Brain, 240x240, Slice 78 of 155
FLAIR MR image.
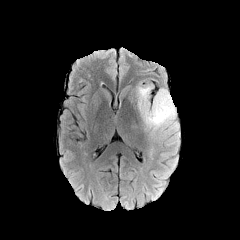
T1-weighted magnetic resonance.
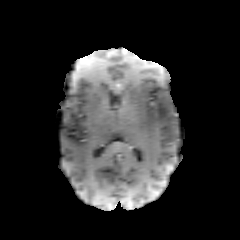
Post-contrast T1-weighted magnetic resonance.
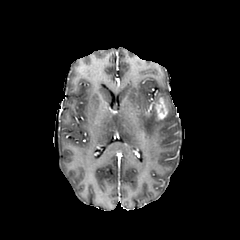
T2-weighted MR image.
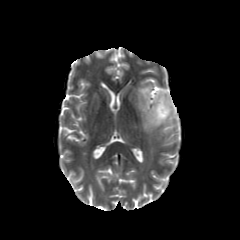
The enhancing tumor lies within bbox(154, 97, 168, 121). 2 edema regions appear at bbox(136, 83, 180, 159); bbox(166, 157, 177, 164).